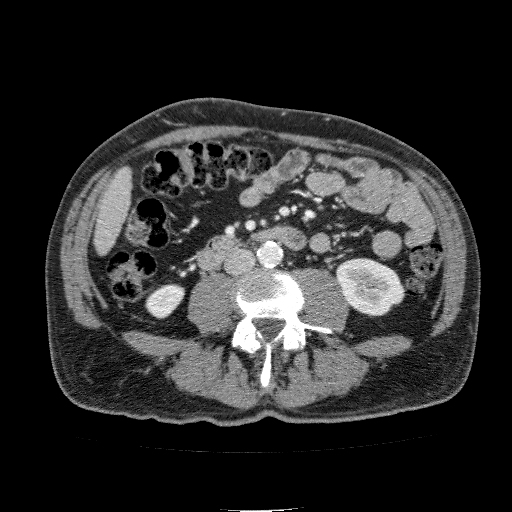 Liver. CT image.

2 kidney regions are bounded by 337 259 403 314, 147 285 183 317. The liver appears at 94 167 132 255.